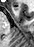

34x47 | Magnetic resonance

Segmented structures:
* anterior hippocampus: region(15, 9, 17, 10)